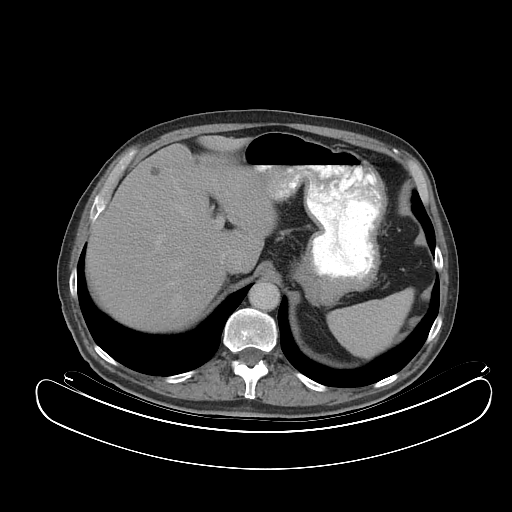

Computed tomography

The spleen lies within 327, 291, 412, 356.